Computed tomography | Slice 415 of 781 | 512x512

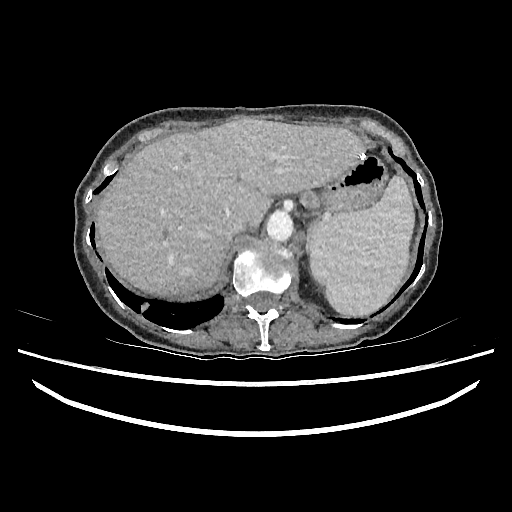

liver:
  - x1=99, y1=119, x2=364, y2=294